Field of view 240x240 mm; 240x240
FLAIR MRI.
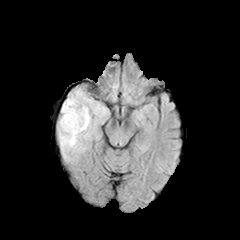
T1-weighted MR image.
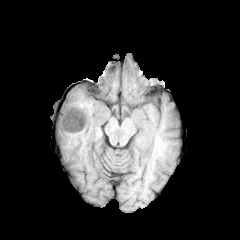
Post-contrast T1-weighted magnetic resonance.
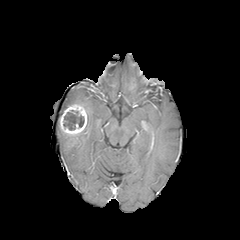
T2-weighted magnetic resonance.
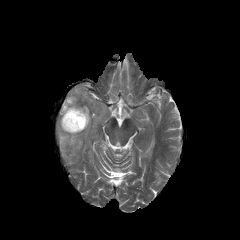
The non-enhancing tumor core is located at left=63, top=110, right=84, bottom=130. The enhancing tumor appears at left=60, top=104, right=86, bottom=134. 2 edema regions are bounded by left=57, top=105, right=91, bottom=160; left=61, top=88, right=108, bottom=117.